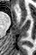

MRI slice

Anterior hippocampus: bounding box bbox(15, 8, 18, 9).